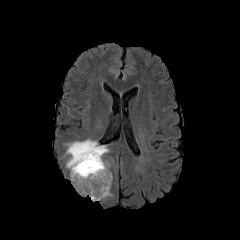
FLAIR MR image.
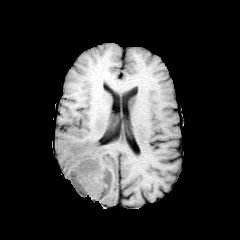
T1-weighted MR of the same slice.
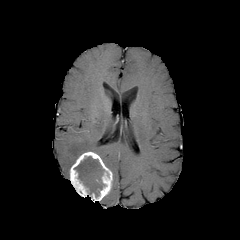
Post-contrast T1-weighted MR.
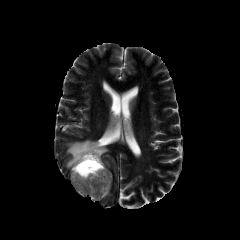
Same slice, T2-weighted MR image.
Brain
{
  "edema": [
    "<bbox>65, 139, 109, 169</bbox>"
  ],
  "non-enhancing_tumor_core": [
    "<bbox>75, 156, 103, 196</bbox>"
  ],
  "enhancing_tumor": [
    "<bbox>70, 152, 112, 200</bbox>"
  ]
}